512x512 px | Abdomen | Field of view 381x381 mm | CT image

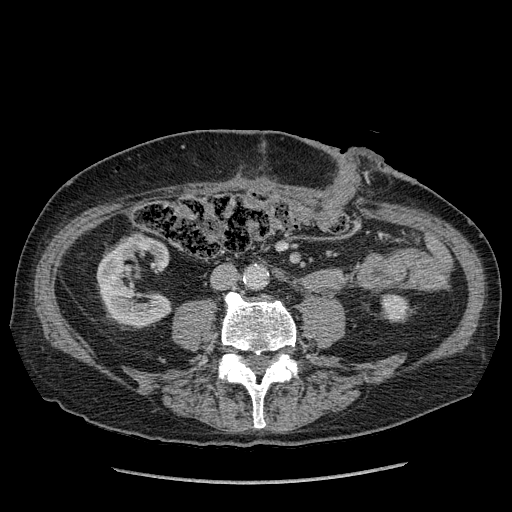
Kidney at box=[381, 294, 408, 321]; box=[97, 238, 170, 326].